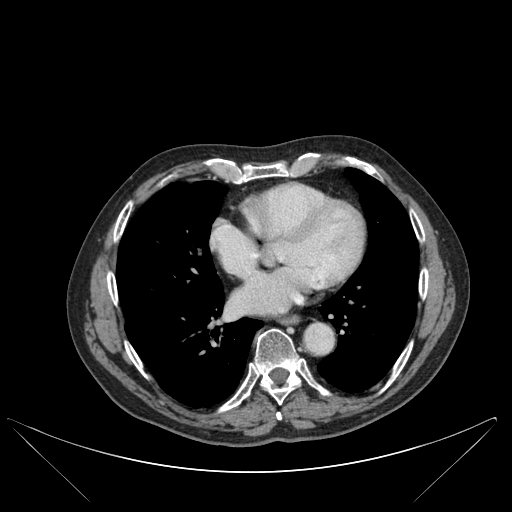
Chest | CT

Segmented structures:
- lung: region(317, 168, 418, 392); region(116, 181, 262, 407)
- bone: region(205, 160, 289, 183); region(219, 329, 328, 411); region(114, 202, 132, 240); region(125, 342, 146, 376); region(298, 154, 318, 160); region(410, 210, 424, 241); region(419, 269, 428, 298); region(384, 343, 412, 389); region(107, 272, 117, 303)